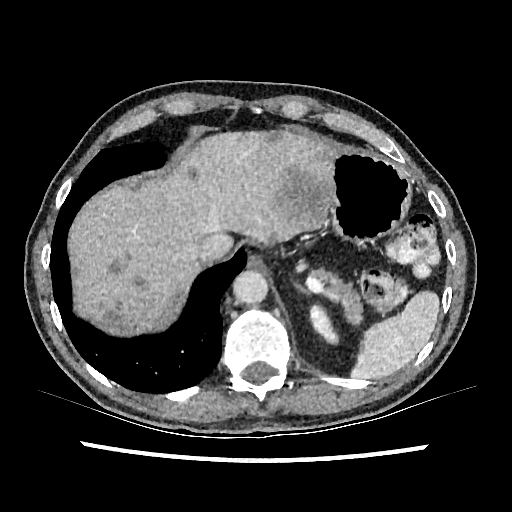

CT scan slice | Abdomen
Liver = (x1=73, y1=131, x2=333, y2=323).
Kidney = (x1=311, y1=306, x2=334, y2=340).
Liver lesion = (x1=234, y1=133, x2=251, y2=148), (x1=133, y1=275, x2=148, y2=290), (x1=321, y1=149, x2=330, y2=161), (x1=268, y1=232, x2=278, y2=241), (x1=101, y1=289, x2=186, y2=332), (x1=106, y1=250, x2=132, y2=275), (x1=261, y1=132, x2=281, y2=145), (x1=274, y1=165, x2=331, y2=227), (x1=187, y1=166, x2=199, y2=180).